240x240 | Slice index 98
FLAIR magnetic resonance.
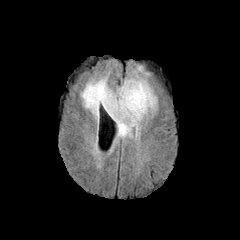
T1-weighted magnetic resonance.
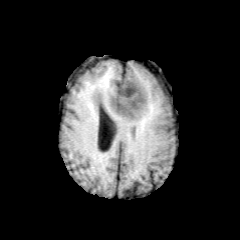
Post-contrast T1-weighted MR.
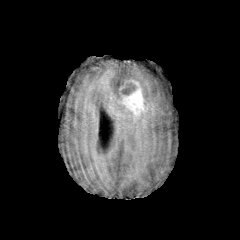
T2-weighted MRI.
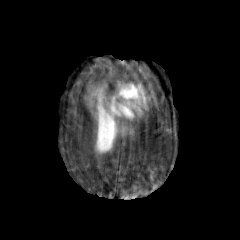
2 edema regions appear at (left=81, top=72, right=156, bottom=138), (left=137, top=66, right=147, bottom=75). The non-enhancing tumor core is at (left=121, top=85, right=135, bottom=96). The enhancing tumor is bounded by (left=112, top=80, right=145, bottom=118).